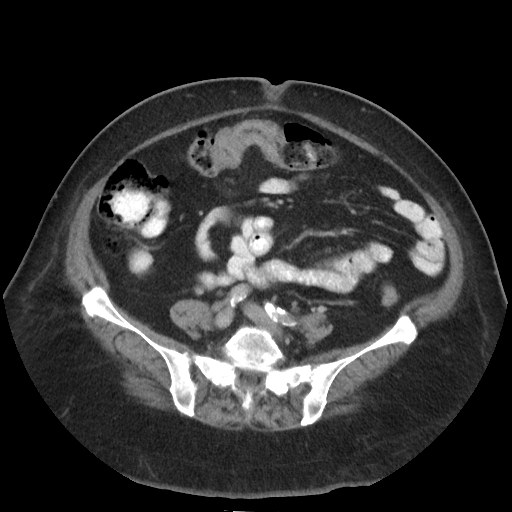
Computed tomography
The colon tumor is located at (212, 121, 282, 169).